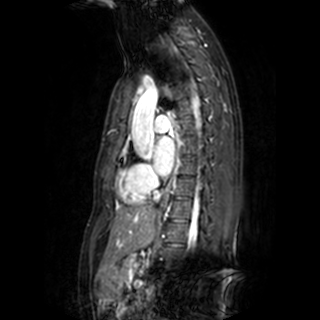 MRI slice
Left atrium at rect(154, 137, 174, 175).